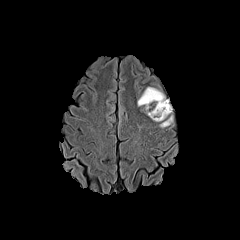
FLAIR MR image.
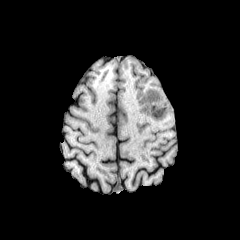
T1-weighted magnetic resonance.
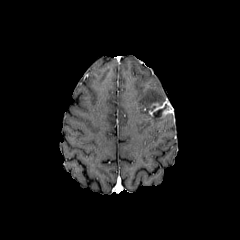
Same slice, post-contrast T1-weighted MRI.
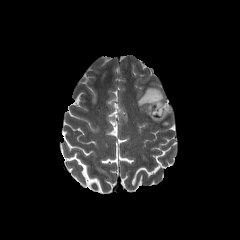
Same slice, T2-weighted magnetic resonance.
Brain
edema:
  - (left=138, top=87, right=165, bottom=105)
non-enhancing_tumor_core:
  - (left=153, top=108, right=163, bottom=117)
enhancing_tumor:
  - (left=146, top=100, right=167, bottom=116)
  - (left=160, top=105, right=172, bottom=118)